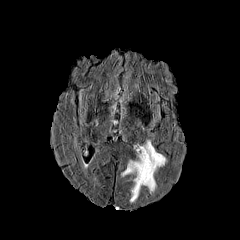
FLAIR MR.
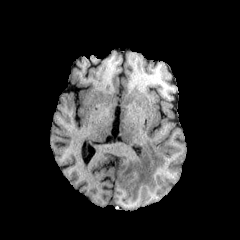
T1-weighted MRI.
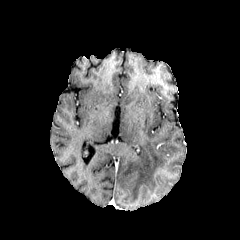
Post-contrast T1-weighted MRI.
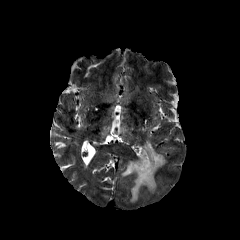
T2-weighted MR image.
Head
Edema at bbox=[120, 140, 166, 203].